CT slice | Slice 387/552 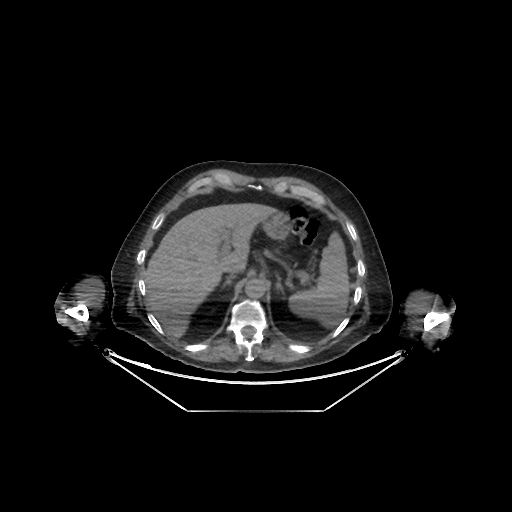 Liver = 141,203,276,336.